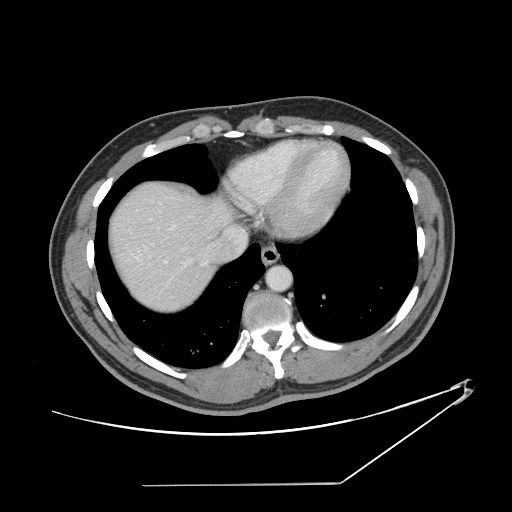 CT; Liver
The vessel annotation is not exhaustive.
• hepatic vessel: (165,261,167,263), (203,262,205,263), (171,227,174,228), (182,263,185,268)